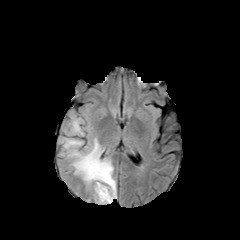
FLAIR magnetic resonance.
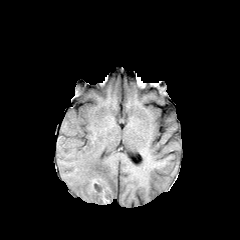
T1-weighted magnetic resonance of the same slice.
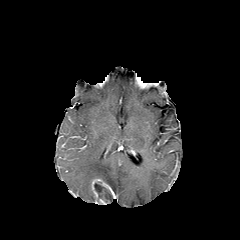
Same slice, post-contrast T1-weighted MR image.
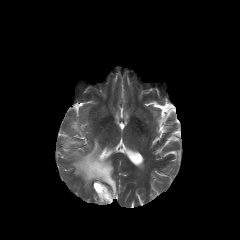
Same slice, T2-weighted MR image.
The non-enhancing tumor core is at [92, 178, 107, 197]. The enhancing tumor appears at [102, 184, 115, 197]. 2 edema regions appear at [60, 118, 117, 204], [102, 191, 113, 203].